Abdomen. Slice 355 of 677. CT image. 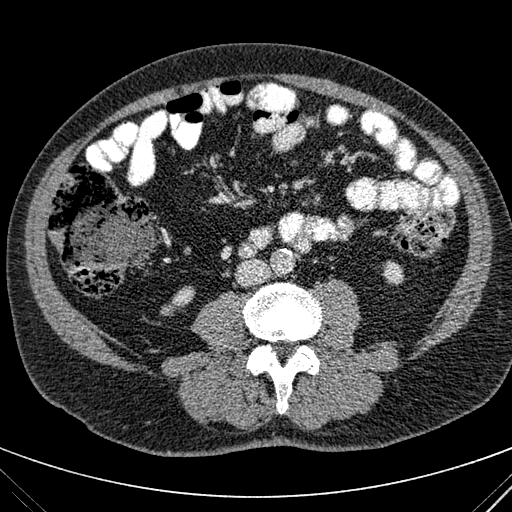
kidney: x1=172 y1=287 x2=194 y2=305, x1=383 y1=261 x2=403 y2=284